Head, 240x240
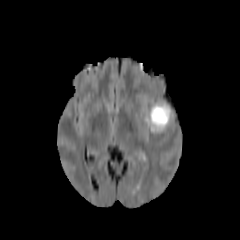
FLAIR MR image.
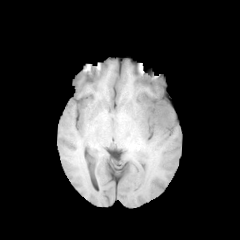
T1-weighted magnetic resonance of the same slice.
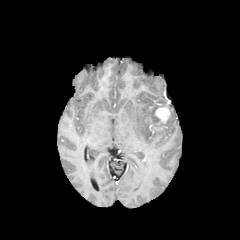
Post-contrast T1-weighted MR image.
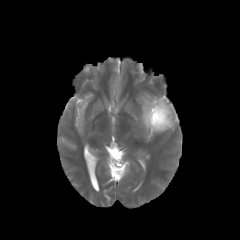
T2-weighted magnetic resonance of the same slice.
Segmented structures:
• edema: l=141, t=97, r=177, b=141
• enhancing tumor: l=155, t=104, r=171, b=124